FLAIR MRI.
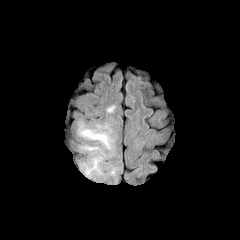
T1-weighted magnetic resonance.
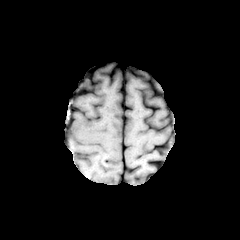
Post-contrast T1-weighted MR.
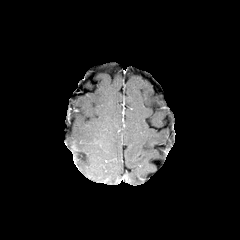
T2-weighted MRI.
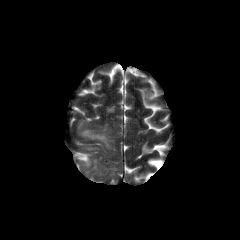
240x240
Edema = left=80, top=124, right=111, bottom=151.